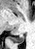 Medial temporal lobe; MRI slice

The posterior hippocampus is located at {"x1": 9, "y1": 34, "x2": 24, "y2": 44}.